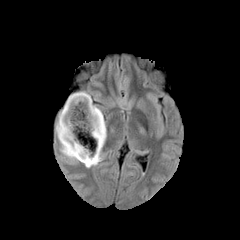
FLAIR MRI.
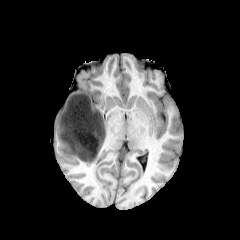
T1-weighted MRI.
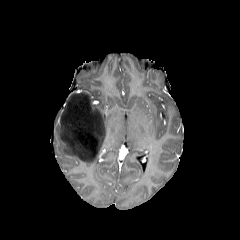
Same slice, post-contrast T1-weighted MRI.
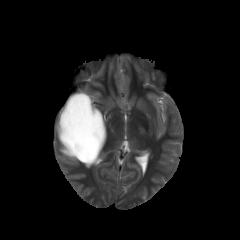
T2-weighted MR of the same slice.
The non-enhancing tumor core is bounded by bbox=[57, 91, 104, 161]. 3 edema regions are located at bbox=[55, 118, 100, 167]; bbox=[81, 90, 97, 101]; bbox=[95, 106, 106, 143].